512x512 px, CT slice
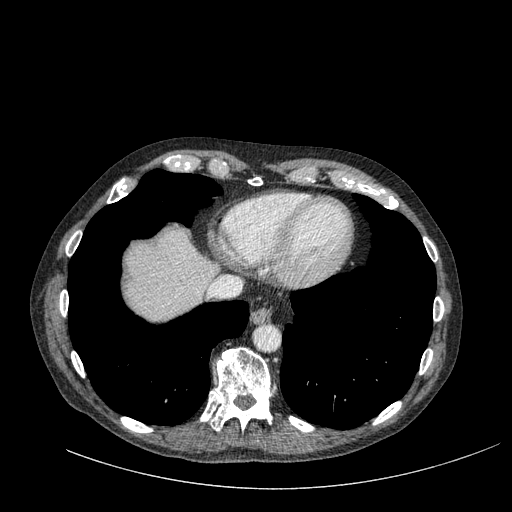 <segmentation>
  <liver>x1=126 y1=229 x2=215 y2=321</liver>
</segmentation>